Abdomen, Computed tomography, Image size 512x512 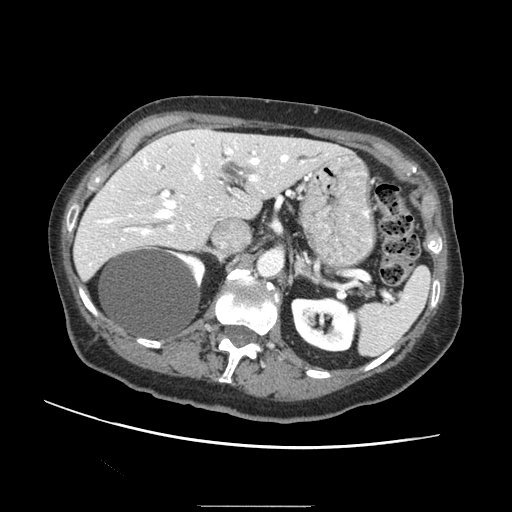
pancreas: x1=360, y1=285, x2=372, y2=297